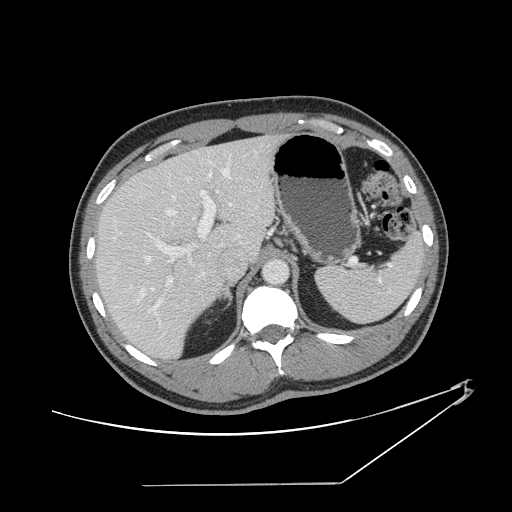
CT; Liver
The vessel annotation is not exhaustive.
Findings:
- hepatic vessel (most prominent 15 of 21): region(166, 209, 175, 215); region(138, 288, 145, 300); region(222, 167, 230, 178); region(167, 278, 172, 286); region(148, 233, 151, 236); region(198, 196, 216, 234); region(254, 151, 256, 157); region(209, 169, 211, 176); region(219, 242, 224, 245); region(145, 256, 150, 262); region(189, 257, 193, 266); region(154, 237, 187, 261); region(172, 195, 175, 199); region(201, 190, 205, 195); region(148, 298, 162, 311)